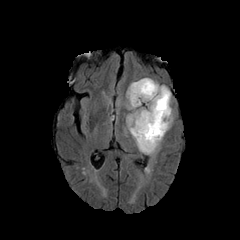
FLAIR magnetic resonance.
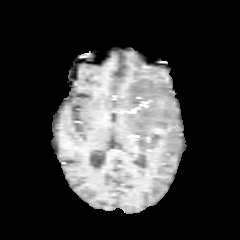
T1-weighted magnetic resonance.
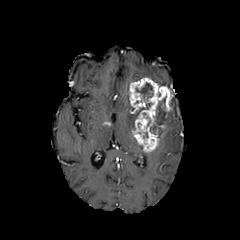
Same slice, post-contrast T1-weighted MR image.
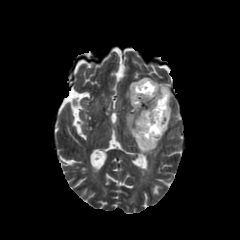
Same slice, T2-weighted MRI.
Image size 240x240, Head
3 non-enhancing tumor core regions appear at x1=135, y1=82, x2=153, y2=109; x1=144, y1=113, x2=150, y2=127; x1=150, y1=95, x2=168, y2=133. 2 edema regions are bounded by x1=125, y1=83, x2=136, y2=110; x1=126, y1=99, x2=174, y2=156. The enhancing tumor appears at x1=129, y1=78, x2=170, y2=151.